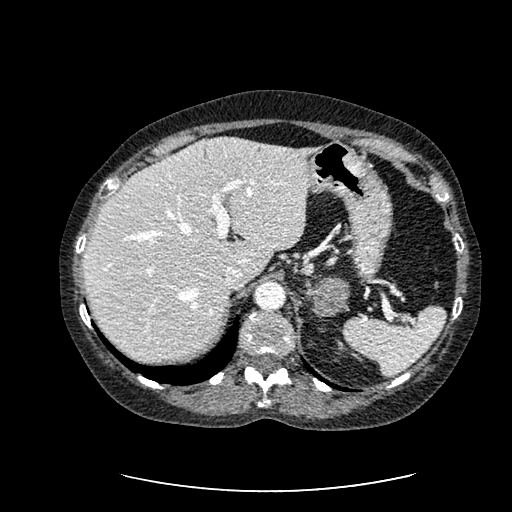 CT slice
<segmentation>
  <liver>box(83, 138, 322, 360)</liver>
</segmentation>